Computed tomography | 512x512

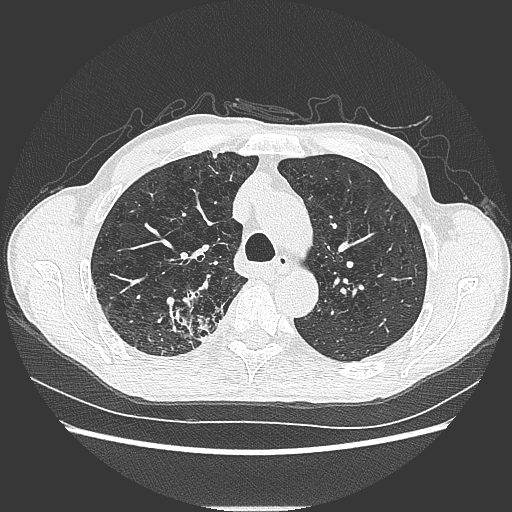
lung_tumor:
  - (left=167, top=277, right=227, bottom=348)